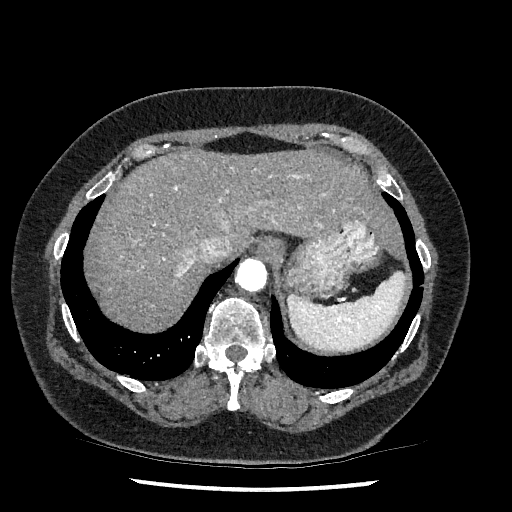

Liver, CT image
{"liver": ["x1=91, y1=152, x2=404, y2=329"]}